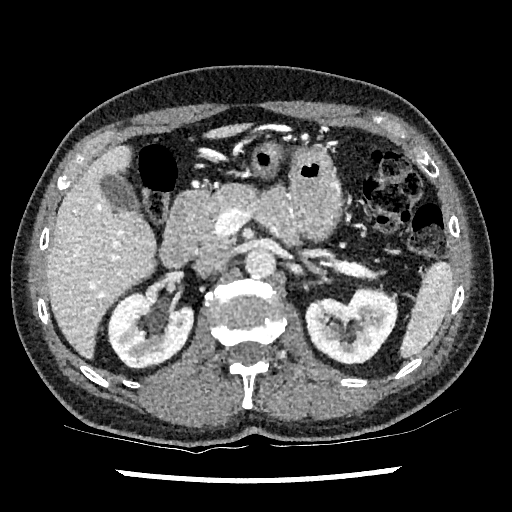
Image size 512x512, CT
liver: x1=47 y1=146 x2=156 y2=358, x1=204 y1=122 x2=252 y2=138 | kidney: x1=109 y1=292 x2=192 y2=367, x1=306 y1=290 x2=396 y2=362